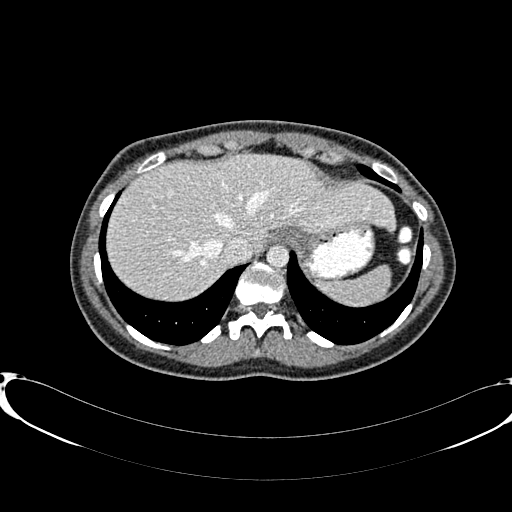

CT scan slice. 512x512. The liver is located at x1=107 y1=154 x2=395 y2=299.